FLAIR MRI.
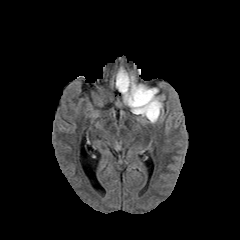
T1-weighted MRI.
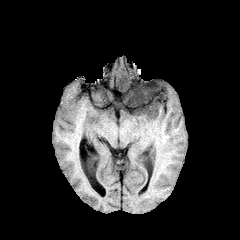
Post-contrast T1-weighted MR.
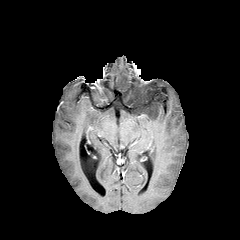
T2-weighted MRI.
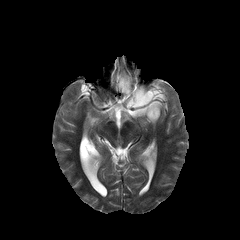
Brain, Image size 240x240
The edema is at [x1=115, y1=67, x2=165, y2=124]. The non-enhancing tumor core appears at [x1=128, y1=90, x2=153, y2=107].